FLAIR MR.
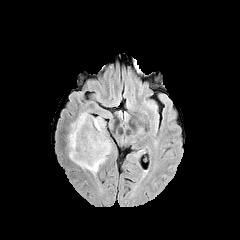
T1-weighted magnetic resonance.
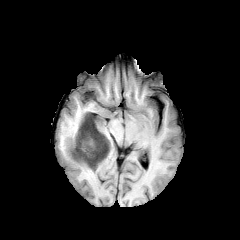
Post-contrast T1-weighted magnetic resonance.
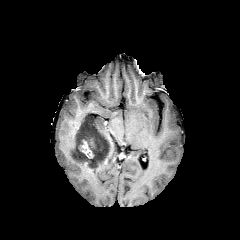
T2-weighted MR image.
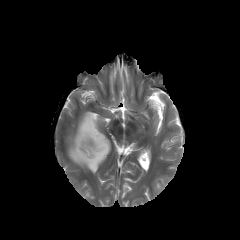
<segmentation>
  <edema>68 110 111 174</edema>
  <non-enhancing_tumor_core>72 114 108 167</non-enhancing_tumor_core>
  <enhancing_tumor>80 140 93 158</enhancing_tumor>
</segmentation>